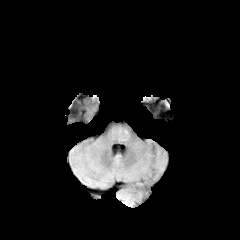
FLAIR magnetic resonance.
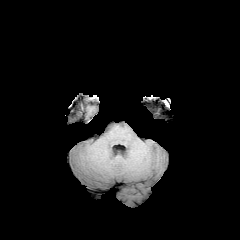
T1-weighted MR.
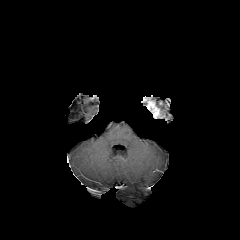
Same slice, post-contrast T1-weighted MRI.
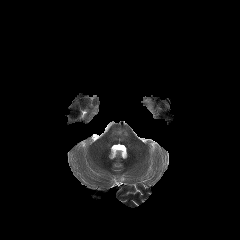
T2-weighted MRI.
non-enhancing tumor core: (147,104,159,115)